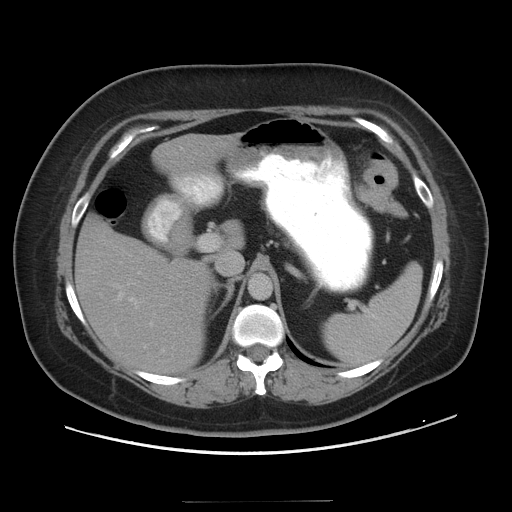

CT
<segmentation>
  <colon_tumor>region(356, 159, 397, 211)</colon_tumor>
</segmentation>